Head; Slice 129/155
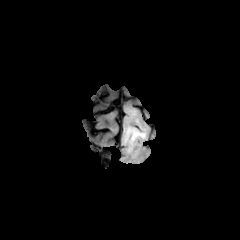
FLAIR MR.
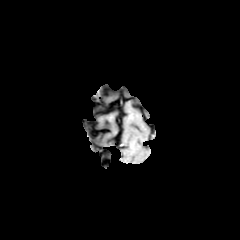
Same slice, T1-weighted MRI.
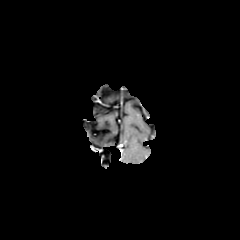
Same slice, post-contrast T1-weighted magnetic resonance.
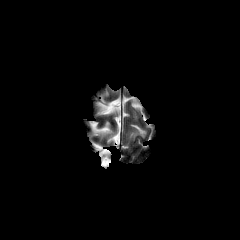
Same slice, T2-weighted magnetic resonance.
<segmentation>
  <edema>bbox=[125, 125, 145, 142]</edema>
</segmentation>